Slice index 40. CT image.

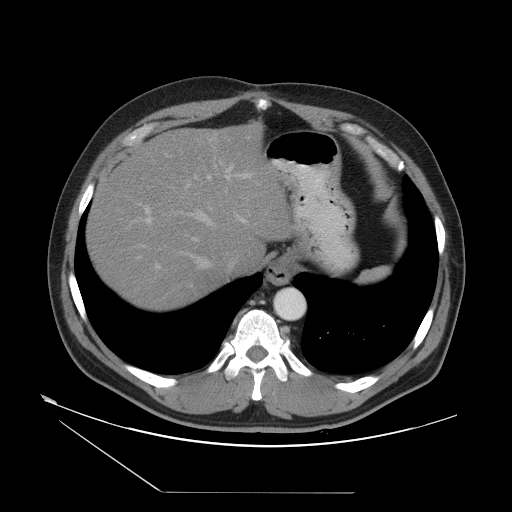 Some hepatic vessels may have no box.
hepatic_vessel:
  - box=[194, 176, 196, 178]
  - box=[136, 204, 142, 205]
  - box=[207, 176, 210, 179]
  - box=[180, 252, 191, 257]
  - box=[192, 238, 196, 241]
  - box=[177, 211, 211, 225]
  - box=[137, 257, 138, 258]
  - box=[235, 217, 246, 223]
  - box=[185, 185, 188, 187]
  - box=[130, 206, 150, 224]
  - box=[195, 258, 209, 268]
  - box=[225, 165, 251, 179]
  - box=[165, 155, 167, 156]
  - box=[155, 265, 159, 268]